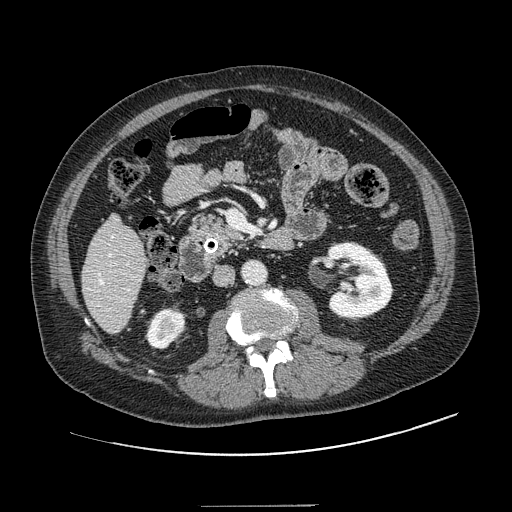 Computed tomography
<segmentation>
  <pancreas>(188,213,244,254)</pancreas>
</segmentation>